CT image

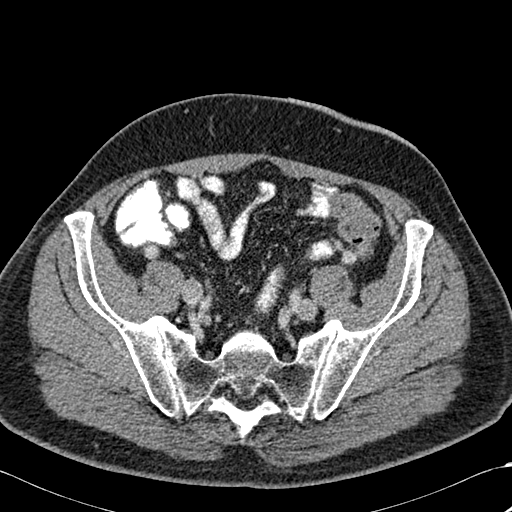

The bone is located at left=64, top=211, right=432, bottom=436.